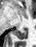

Hippocampus | 36x47 | Magnetic resonance
Segmented structures:
* posterior hippocampus: 14,29,27,39